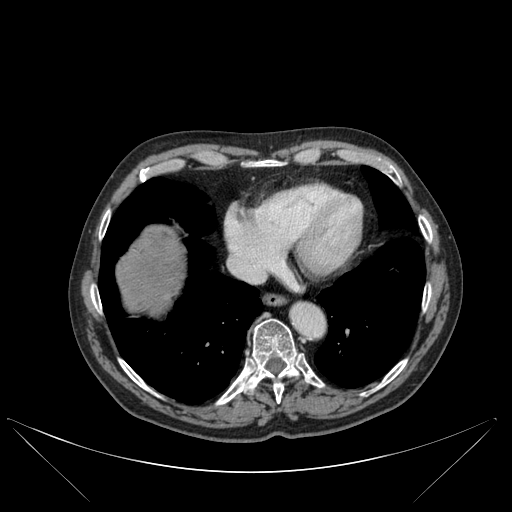 512x512 px. CT.

* lung: 361,166,417,234; 314,237,425,388; 98,177,262,403
* liver: 117,226,184,311
* bone: 217,319,298,404; 251,161,280,166; 139,169,149,181; 422,285,431,310; 119,359,149,390; 99,210,109,238; 296,356,323,387; 90,289,101,311; 377,360,406,388; 419,216,432,241; 384,165,393,177